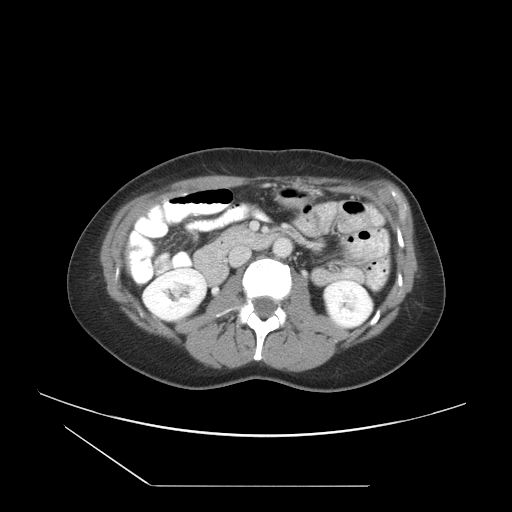

CT scan slice; Abdomen
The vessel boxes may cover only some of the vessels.
2 hepatic vessel regions appear at 131,264,131,268; 129,254,130,258.